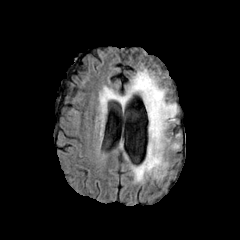
FLAIR MRI.
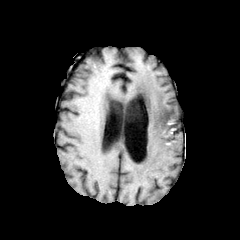
T1-weighted MR image of the same slice.
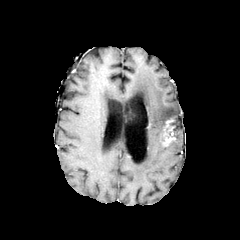
Post-contrast T1-weighted MRI.
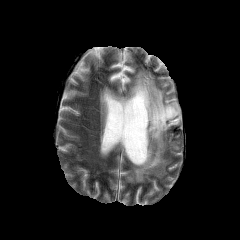
T2-weighted magnetic resonance.
Image size 240x240
The non-enhancing tumor core is located at (x1=138, y1=92, x2=147, y2=104). The edema is located at (x1=100, y1=69, x2=179, y2=182).